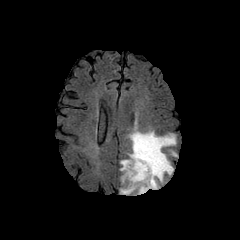
FLAIR MR.
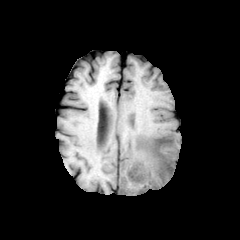
T1-weighted magnetic resonance.
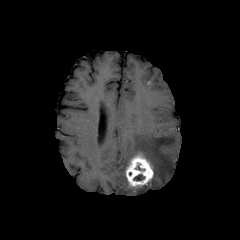
Post-contrast T1-weighted MR image.
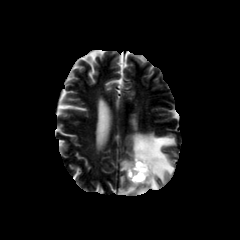
Same slice, T2-weighted MRI.
Brain
Edema at box=[119, 120, 177, 194].
Enhancing tumor at box=[124, 152, 154, 192].